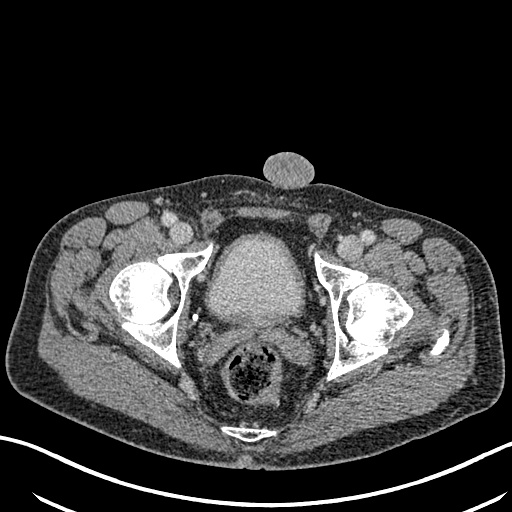
Pelvis, CT image
Urinary bladder: bounding box {"x1": 209, "y1": 235, "x2": 301, "y2": 326}.